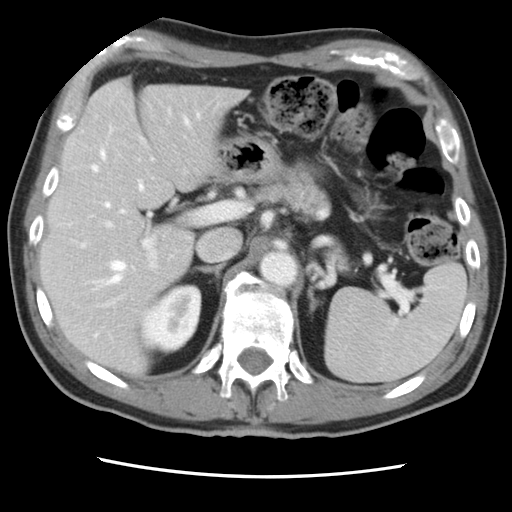

CT scan slice
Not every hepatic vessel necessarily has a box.
hepatic_vessel:
  - box(106, 300, 113, 305)
  - box(121, 210, 124, 212)
  - box(185, 118, 189, 124)
  - box(106, 202, 109, 206)
  - box(93, 165, 98, 169)
  - box(95, 334, 97, 336)
  - box(197, 113, 199, 116)
  - box(139, 183, 143, 189)
  - box(106, 222, 111, 225)
  - box(143, 241, 147, 245)
  - box(96, 280, 101, 283)
  - box(150, 262, 155, 267)
  - box(109, 126, 112, 129)
  - box(107, 261, 125, 283)
  - box(101, 150, 105, 156)